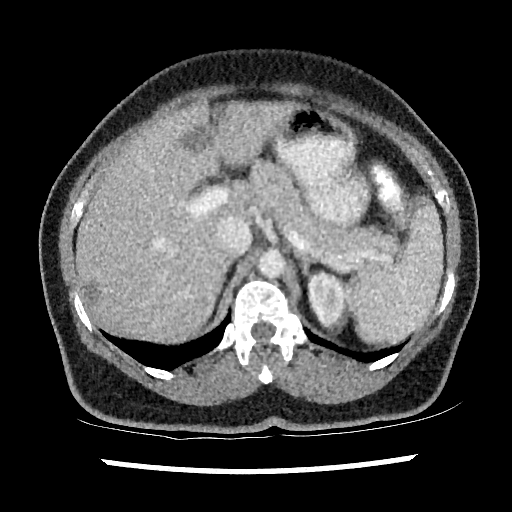 CT slice. Image size 512x512. Liver. Kidney: bounding box {"x1": 309, "y1": 273, "x2": 359, "y2": 324}.
Liver lesion: bounding box {"x1": 182, "y1": 126, "x2": 210, "y2": 149}, {"x1": 84, "y1": 282, "x2": 98, "y2": 303}, {"x1": 214, "y1": 107, "x2": 228, "y2": 120}.
Liver: bounding box {"x1": 77, "y1": 99, "x2": 296, "y2": 340}.